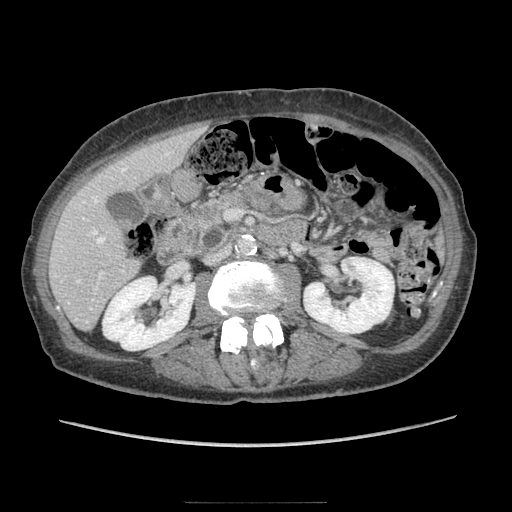 Computed tomography | 512x512 px
The pancreas appears at region(185, 188, 282, 255). The pancreatic tumor appears at region(201, 205, 218, 222).